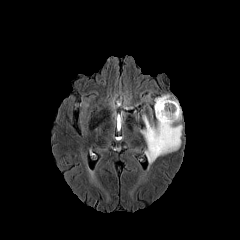
FLAIR MRI.
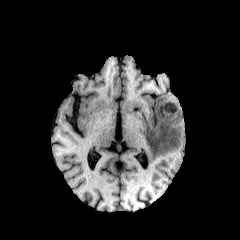
T1-weighted magnetic resonance.
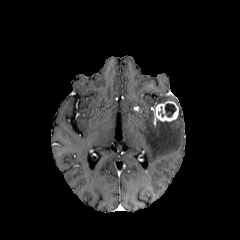
Post-contrast T1-weighted MRI of the same slice.
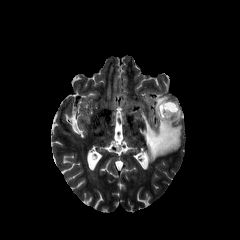
T2-weighted MRI.
- non-enhancing tumor core: bbox(161, 103, 176, 117)
- enhancing tumor: bbox(155, 101, 179, 122)
- edema: bbox(156, 95, 173, 103); bbox(140, 109, 182, 166)